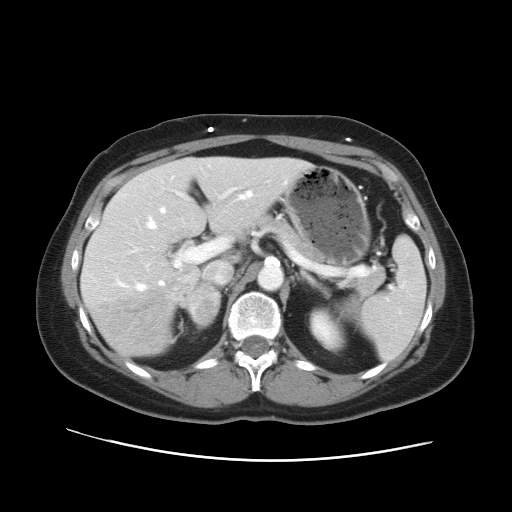
512x512. CT.
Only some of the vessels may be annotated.
Segmented structures:
- liver tumor: box=[186, 285, 218, 318]
- hepatic vessel: box=[159, 206, 166, 213]; box=[173, 237, 228, 267]; box=[171, 176, 173, 179]; box=[131, 248, 140, 252]; box=[146, 216, 156, 228]; box=[160, 281, 162, 283]; box=[250, 192, 253, 195]